Field of view 360x360 mm. Slice index 11. CT. 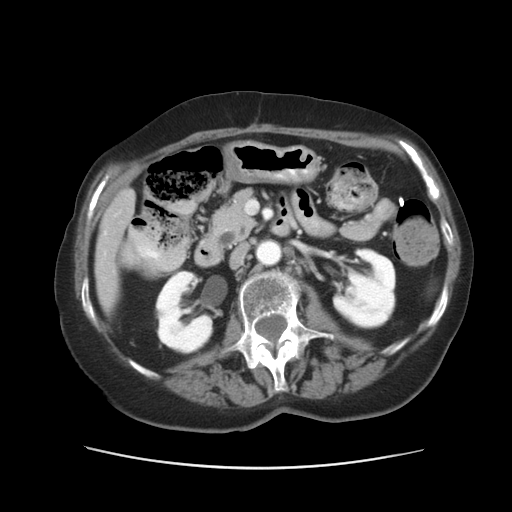
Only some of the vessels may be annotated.
hepatic vessel: (115,213,117,214)